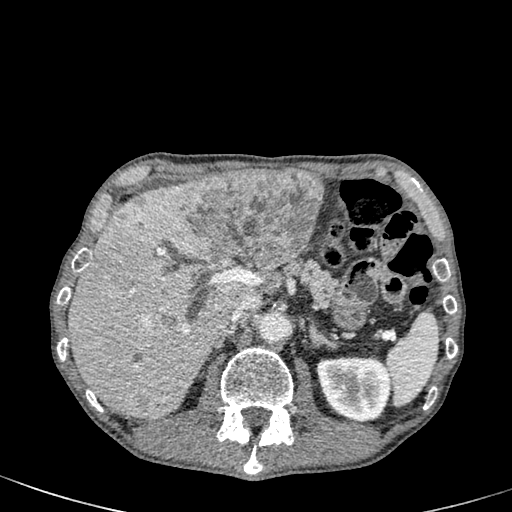

CT scan slice; 512x512 px

The kidney is bounded by 318,358,395,420. The liver is at 68,179,249,418. 3 liver lesion regions are located at 135,394,149,408; 161,314,176,329; 184,168,324,273.